Slice 44/155; Field of view 240x240 mm; Brain; 240x240
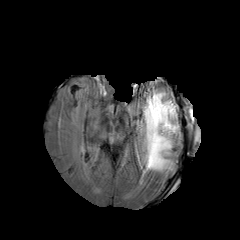
FLAIR MRI.
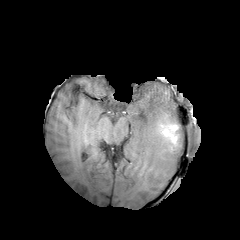
Same slice, T1-weighted MRI.
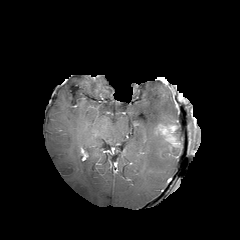
Same slice, post-contrast T1-weighted MR.
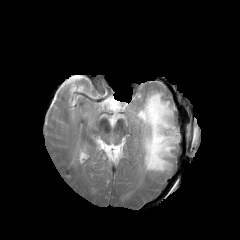
T2-weighted magnetic resonance of the same slice.
<segmentation>
  <enhancing_tumor>158 124 176 143</enhancing_tumor>
  <edema>133 87 180 175</edema>
  <non-enhancing_tumor_core>168 130 178 146</non-enhancing_tumor_core>
</segmentation>